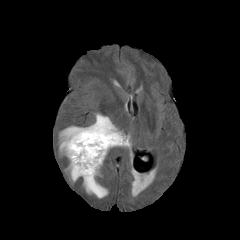
FLAIR magnetic resonance.
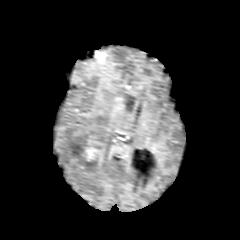
T1-weighted MR image.
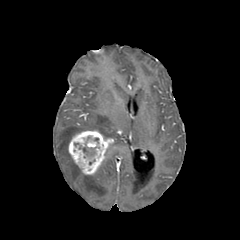
Post-contrast T1-weighted MR image of the same slice.
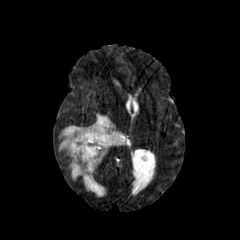
Same slice, T2-weighted MR.
Head.
enhancing_tumor:
  - 68,129,113,176
edema:
  - 59,114,131,181
  - 82,175,107,197